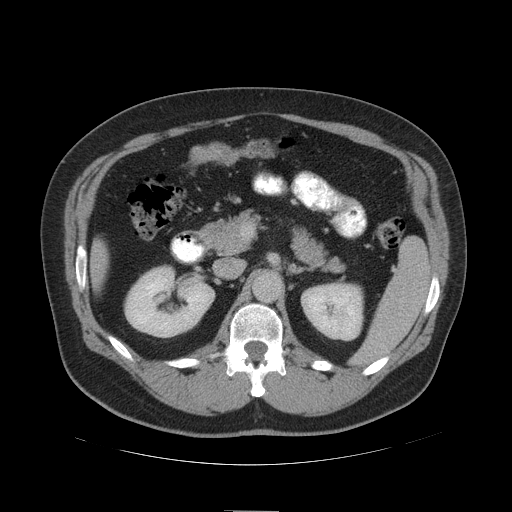 CT

Colon tumor: l=189, t=145, r=221, b=164.